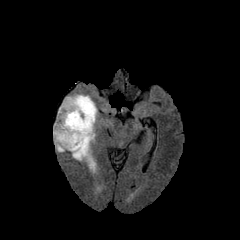
FLAIR MR.
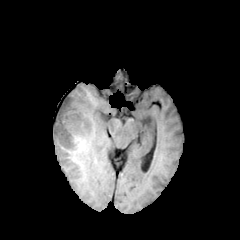
T1-weighted magnetic resonance of the same slice.
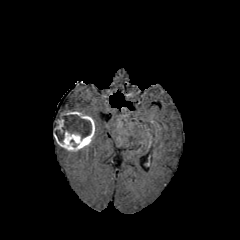
Post-contrast T1-weighted MR.
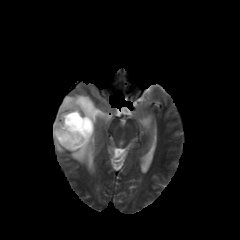
T2-weighted MR image of the same slice.
240x240
enhancing_tumor:
  - region(53, 111, 94, 150)
edema:
  - region(53, 135, 67, 153)
  - region(60, 92, 102, 174)
non-enhancing_tumor_core:
  - region(59, 101, 80, 112)
  - region(55, 114, 91, 142)